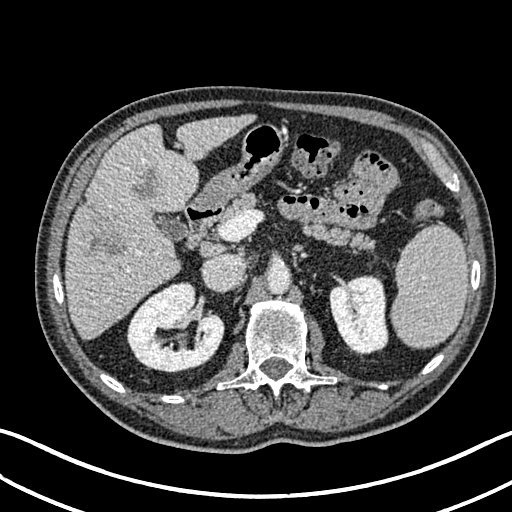
Computed tomography. Image size 512x512. Focal liver lesion — (88,215,129,255), (131,169,156,196).
Liver — (66,115,253,337).
Kidney — (128,283,223,371), (330,277,387,352).